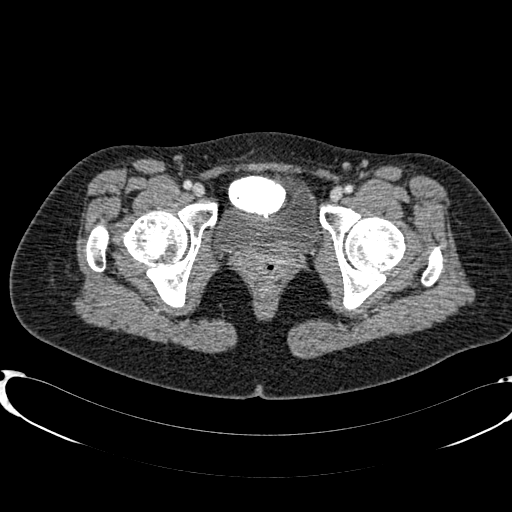

CT slice.
urinary bladder: x1=216, y1=186, x2=322, y2=256